CT image. Slice 78 of 138.

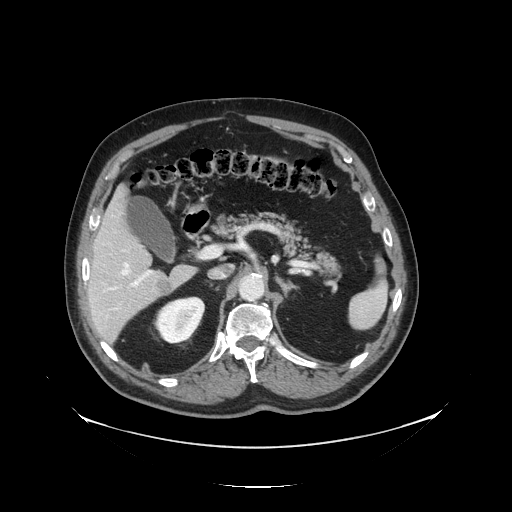 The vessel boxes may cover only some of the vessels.
liver_tumor:
  - bbox(157, 280, 172, 296)
hepatic_vessel:
  - bbox(132, 271, 151, 287)
  - bbox(122, 262, 130, 275)
  - bbox(105, 287, 116, 290)
  - bbox(106, 316, 108, 319)